Image size 512x512. Slice 37 of 95. CT. 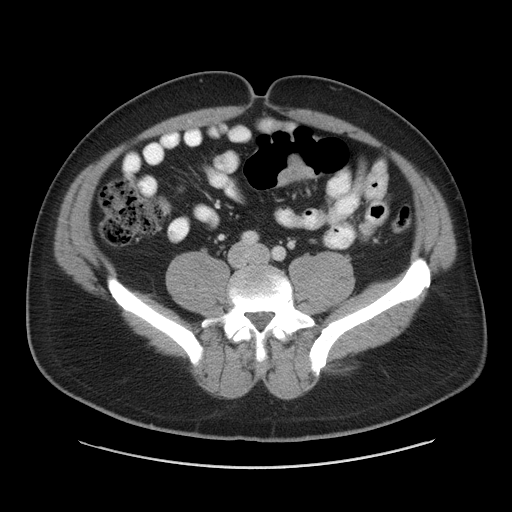

Colon tumor: bounding box x1=277, y1=155, x2=315, y2=187.